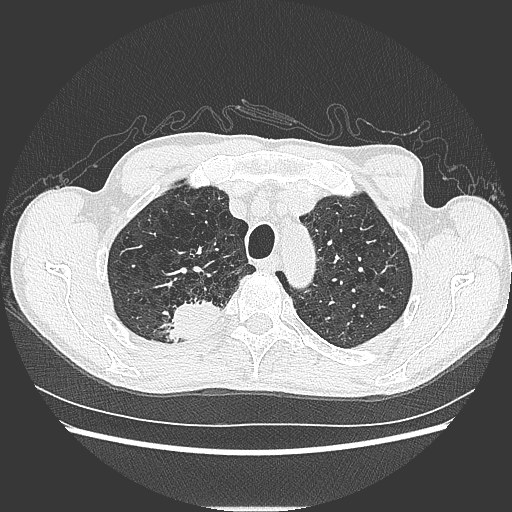 CT slice; Chest; 512x512

lung_tumor:
  - {"x1": 153, "y1": 295, "x2": 225, "y2": 343}